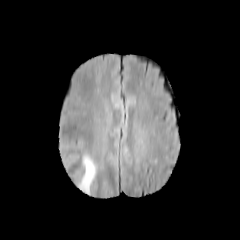
FLAIR MR image.
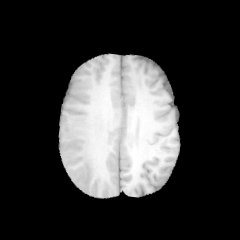
T1-weighted magnetic resonance of the same slice.
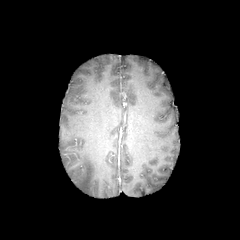
Post-contrast T1-weighted MRI.
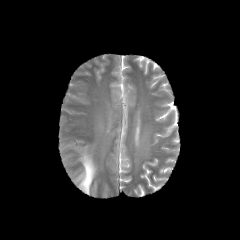
T2-weighted MR image.
Brain
edema:
  - (77,154,96,193)